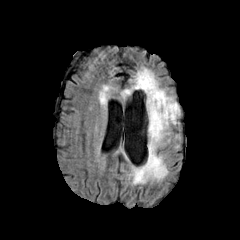
FLAIR MRI.
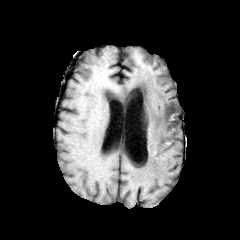
T1-weighted MRI of the same slice.
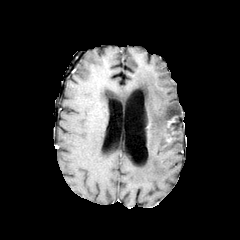
Post-contrast T1-weighted MRI of the same slice.
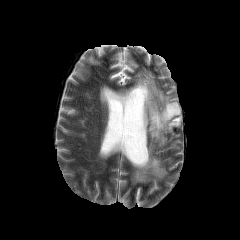
T2-weighted MR.
240x240. Brain.
The non-enhancing tumor core lies within 165:105:174:115. 2 edema regions are bounded by 118:67:180:184, 99:86:115:105.